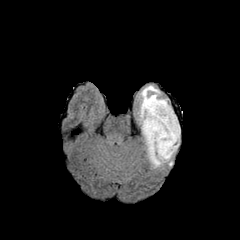
FLAIR magnetic resonance.
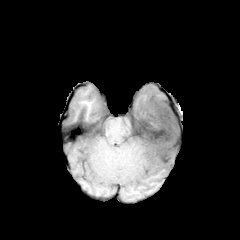
T1-weighted MRI.
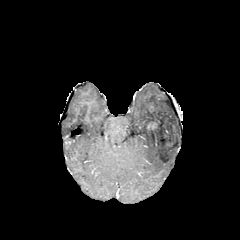
Same slice, post-contrast T1-weighted MR image.
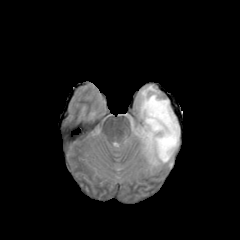
T2-weighted MR image of the same slice.
Image size 240x240
Non-enhancing tumor core: bounding box (x1=147, y1=113, x2=170, y2=133), (x1=160, y1=136, x2=170, y2=144).
Edema: bounding box (x1=136, y1=85, x2=180, y2=169).